CT scan slice

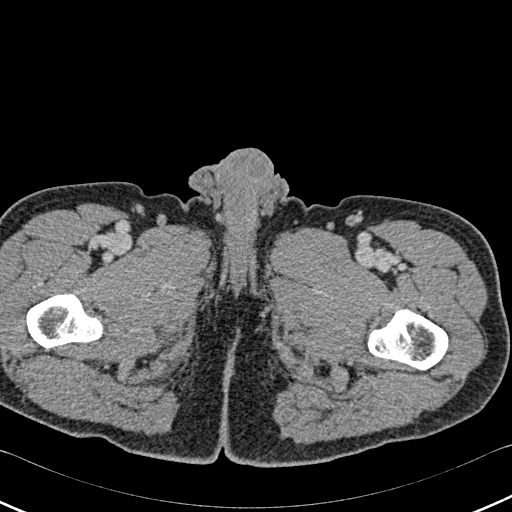
Segmented structures:
* bone: 27, 294, 101, 347; 368, 309, 447, 369